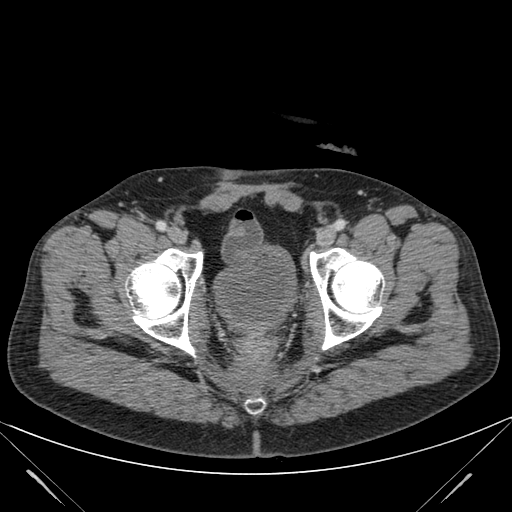 CT scan slice. Lower abdomen. The urinary bladder is bounded by [213, 241, 297, 336].